Brain
FLAIR MR.
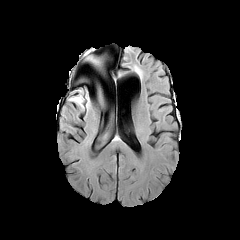
T1-weighted MRI.
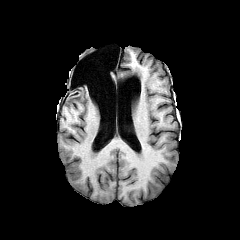
Post-contrast T1-weighted magnetic resonance.
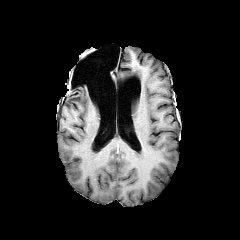
T2-weighted MR image.
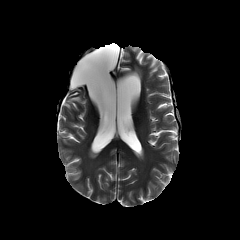
Edema at {"x1": 89, "y1": 56, "x2": 99, "y2": 65}, {"x1": 70, "y1": 90, "x2": 91, "y2": 110}.